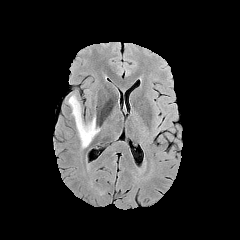
FLAIR MR image.
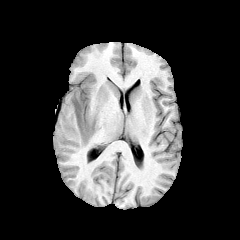
T1-weighted MR.
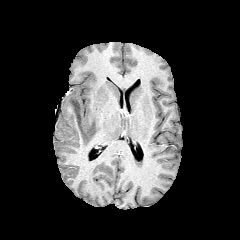
Post-contrast T1-weighted MR image.
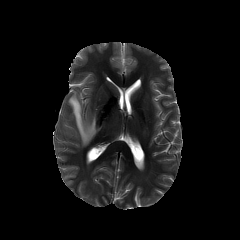
T2-weighted MR.
Head | 240x240 px
* edema: <box>66,92,99,147</box>